Head. Slice 111/155.
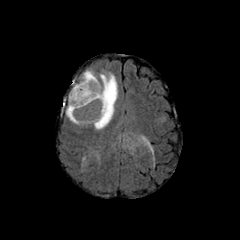
FLAIR MRI.
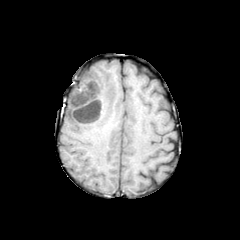
T1-weighted MRI of the same slice.
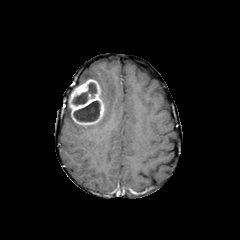
Same slice, post-contrast T1-weighted MRI.
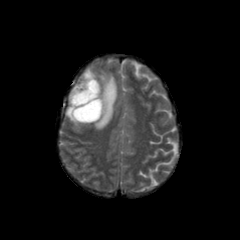
T2-weighted MR.
<segmentation>
  <edema>box=[66, 106, 80, 125]; box=[72, 70, 117, 129]</edema>
  <enhancing_tumor>box=[69, 79, 103, 124]</enhancing_tumor>
  <non-enhancing_tumor_core>box=[73, 100, 100, 122]; box=[72, 82, 96, 105]</non-enhancing_tumor_core>
</segmentation>